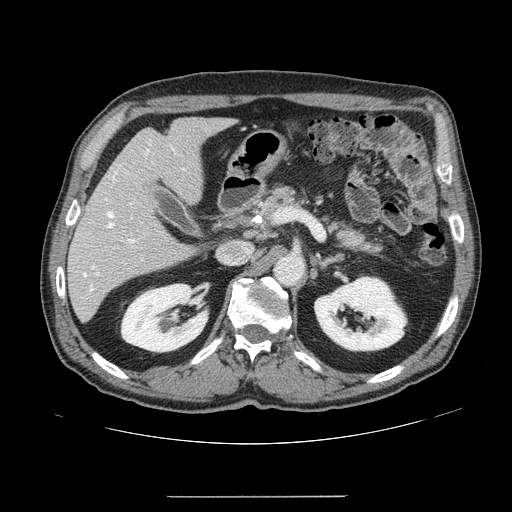 Abdomen | Computed tomography
{
  "pancreas": [
    "<bbox>252, 183, 307, 218</bbox>",
    "<bbox>316, 211, 390, 260</bbox>"
  ]
}